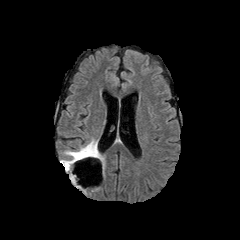
FLAIR magnetic resonance.
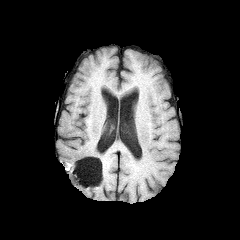
T1-weighted magnetic resonance.
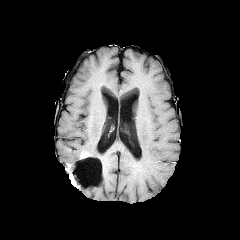
Post-contrast T1-weighted magnetic resonance of the same slice.
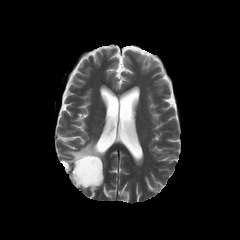
T2-weighted MR image.
Head; Image size 240x240
<segmentation>
  <enhancing_tumor>x1=78, y1=150, x2=91, y2=158</enhancing_tumor>
  <edema>x1=60, y1=137, x2=97, y2=171; x1=98, y1=152, x2=105, y2=173</edema>
  <non-enhancing_tumor_core>x1=76, y1=144, x2=103, y2=161</non-enhancing_tumor_core>
</segmentation>